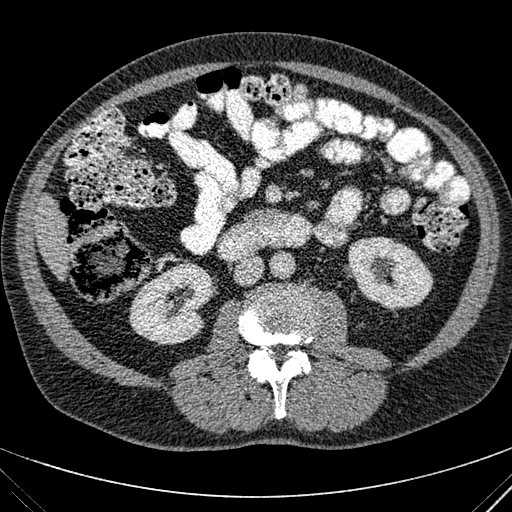
Image size 512x512, CT image

{"kidney": [{"x1": 129, "y1": 263, "x2": 212, "y2": 343}, {"x1": 349, "y1": 237, "x2": 432, "y2": 308}], "liver": [{"x1": 36, "y1": 193, "x2": 65, "y2": 281}]}